CT scan slice; Image size 512x512
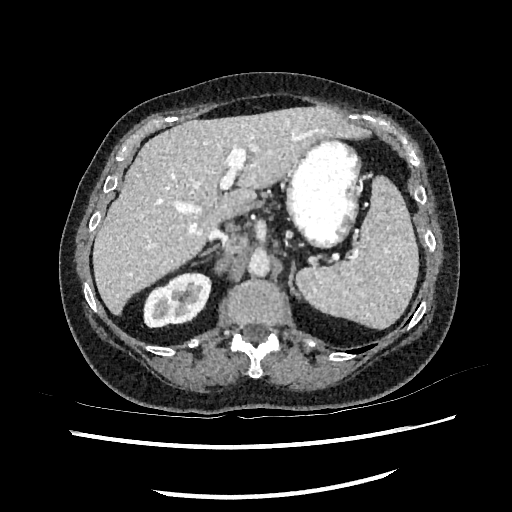

The liver is at x1=93 y1=107 x2=368 y2=314. The kidney appears at x1=144 y1=274 x2=210 y2=326.